Field of view 700x700 mm | Abdomen | Slice 516/707 | CT | 512x512
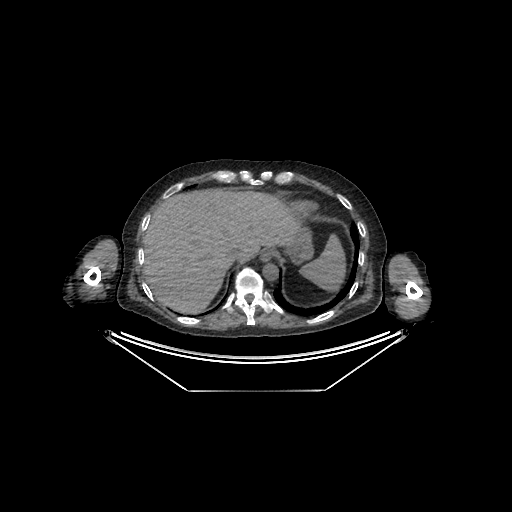 <segmentation>
  <liver>[139, 188, 300, 314]</liver>
</segmentation>